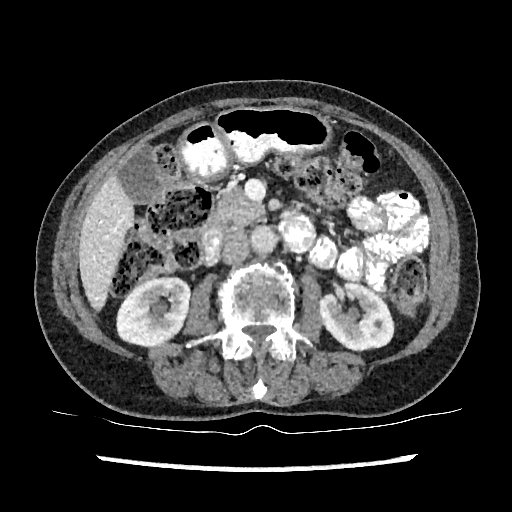
CT image | 512x512 px

<segmentation>
  <liver>bbox(79, 179, 134, 309)</liver>
  <kidney>bbox(117, 279, 189, 345); bbox(320, 284, 392, 349)</kidney>
</segmentation>